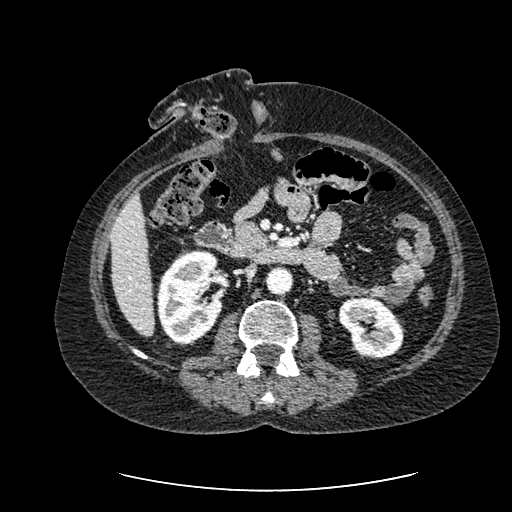
512x512 px; CT image; Abdomen
2 kidney regions are bounded by left=339, top=298, right=402, bottom=357; left=158, top=251, right=221, bottom=343. The liver is located at left=111, top=192, right=154, bottom=336.